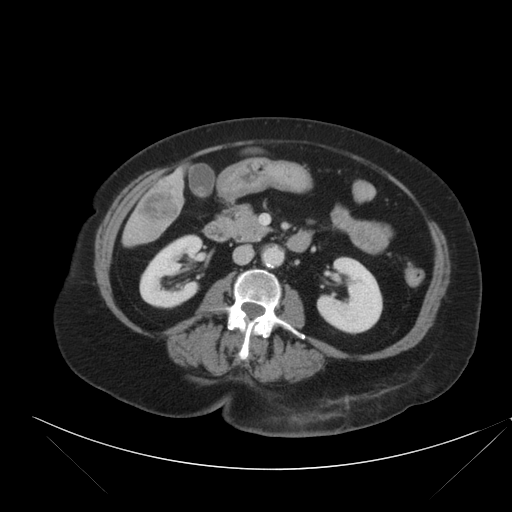

Liver. CT. Image size 512x512.

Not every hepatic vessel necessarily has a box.
The liver tumor is at [x1=138, y1=189, x2=177, y2=222]. The hepatic vessel is bounded by [x1=168, y1=172, x2=180, y2=182].